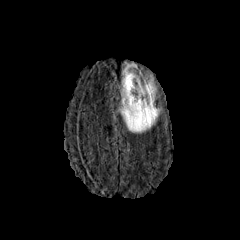
FLAIR MR image.
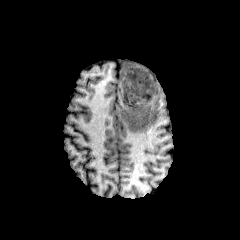
T1-weighted MRI of the same slice.
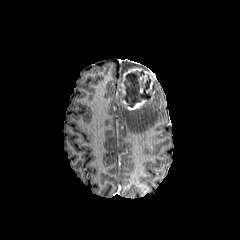
Post-contrast T1-weighted MR image of the same slice.
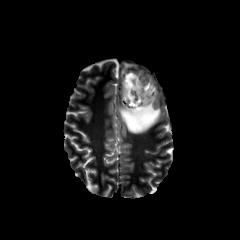
T2-weighted magnetic resonance.
240x240, Head
Annotated regions:
* enhancing tumor: rect(121, 67, 155, 110)
* non-enhancing tumor core: rect(122, 72, 151, 107)
* edema: rect(119, 101, 163, 133); rect(122, 62, 136, 73)